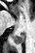

MR image. 35x53.

{"posterior_hippocampus": [{"x1": 13, "y1": 33, "x2": 24, "y2": 45}]}